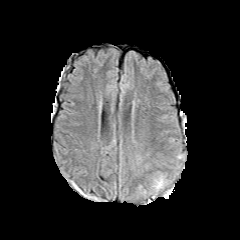
FLAIR MRI.
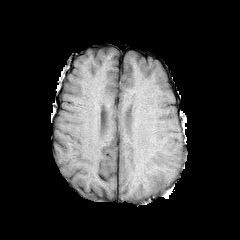
T1-weighted magnetic resonance of the same slice.
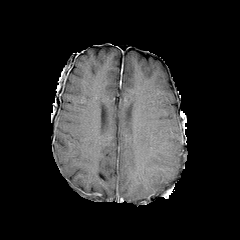
Post-contrast T1-weighted MR of the same slice.
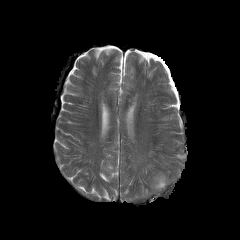
T2-weighted magnetic resonance.
Edema: bounding box region(150, 174, 168, 191).